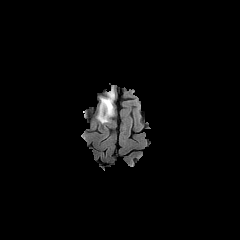
FLAIR magnetic resonance.
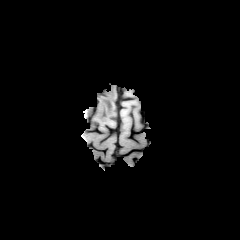
T1-weighted MR image.
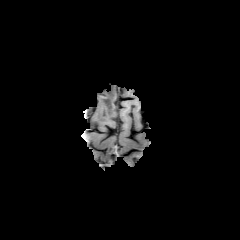
Post-contrast T1-weighted MR image.
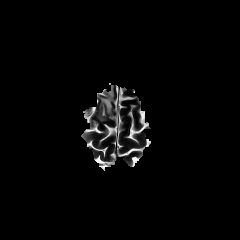
T2-weighted magnetic resonance.
• edema: <bbox>97, 89, 114, 122</bbox>